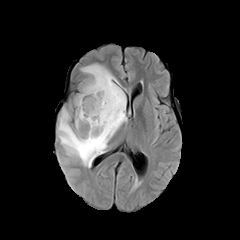
FLAIR MR.
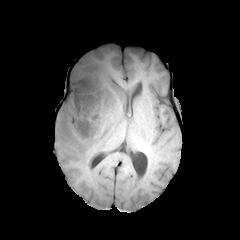
T1-weighted MR.
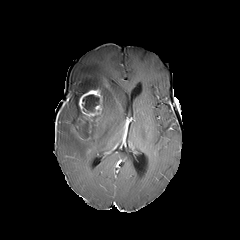
Same slice, post-contrast T1-weighted magnetic resonance.
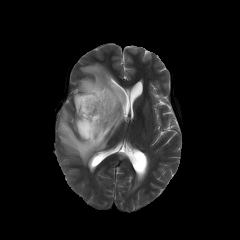
Same slice, T2-weighted MR image.
240x240 px
Edema — l=56, t=63, r=127, b=167.
Non-enhancing tumor core — l=75, t=84, r=109, b=139; l=83, t=95, r=99, b=111.
Enhancing tumor — l=78, t=88, r=102, b=121.